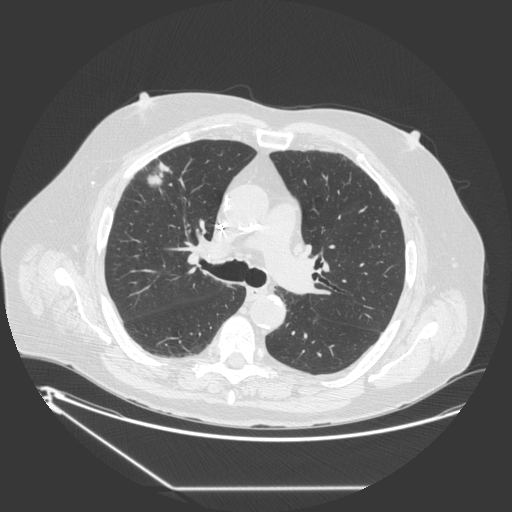

CT scan slice. Thorax. Image size 512x512. The lung tumor is located at x1=147 y1=159 x2=172 y2=186.